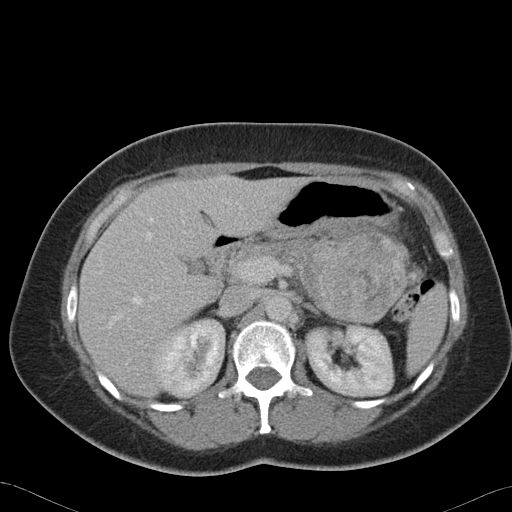 CT scan slice

Annotated regions:
- pancreas: {"x1": 331, "y1": 235, "x2": 355, "y2": 244}, {"x1": 229, "y1": 239, "x2": 323, "y2": 288}
- pancreatic tumor: {"x1": 303, "y1": 232, "x2": 408, "y2": 323}